FLAIR MR image.
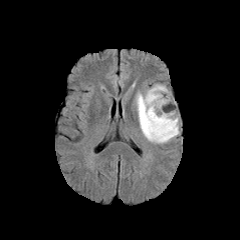
T1-weighted MRI.
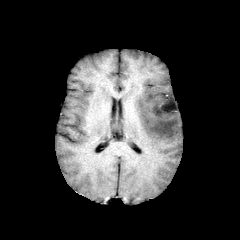
Post-contrast T1-weighted MRI.
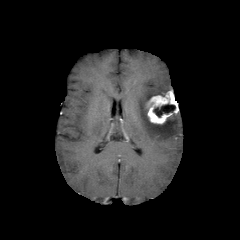
T2-weighted MR image.
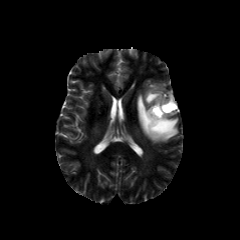
Brain
enhancing_tumor:
  - [145,90,178,124]
edema:
  - [135,83,179,143]
non-enhancing_tumor_core:
  - [154,104,175,117]